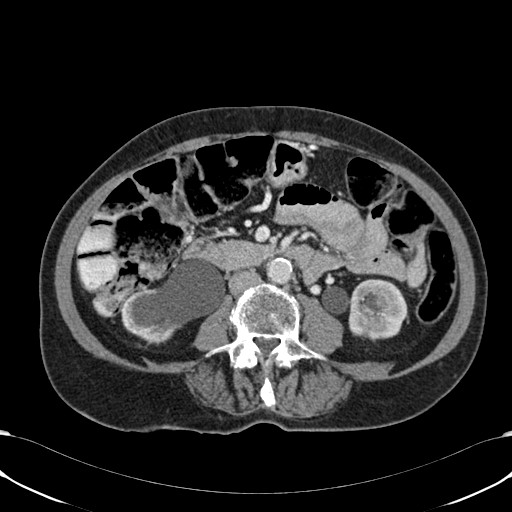 CT slice
2 kidney regions appear at (121,291,225,342), (349,280,406,338).